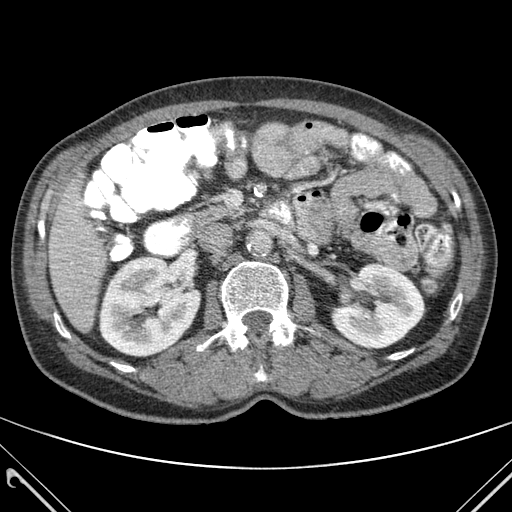
CT | Image size 512x512 | Liver
The liver is bounded by {"x1": 49, "y1": 179, "x2": 106, "y2": 326}. 2 kidney regions appear at {"x1": 101, "y1": 257, "x2": 199, "y2": 355}, {"x1": 333, "y1": 265, "x2": 423, "y2": 347}. 7 bone regions appear at {"x1": 38, "y1": 221, "x2": 44, "y2": 237}, {"x1": 111, "y1": 362, "x2": 134, "y2": 371}, {"x1": 54, "y1": 313, "x2": 69, "y2": 337}, {"x1": 197, "y1": 262, "x2": 295, "y2": 350}, {"x1": 255, "y1": 370, "x2": 265, "y2": 380}, {"x1": 389, "y1": 349, "x2": 412, "y2": 359}, {"x1": 451, "y1": 294, "x2": 461, "y2": 318}.